MRI. Medial temporal lobe. 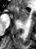

{"anterior_hippocampus": ["11:6:29:22"]}